FLAIR magnetic resonance.
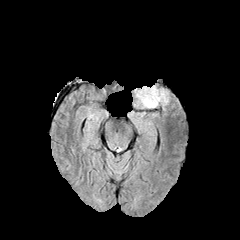
T1-weighted MR image.
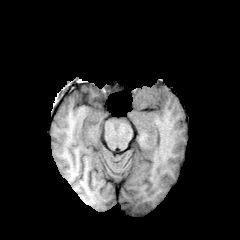
Post-contrast T1-weighted MR.
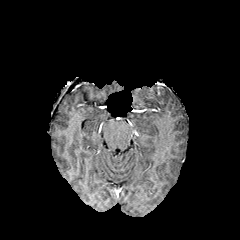
T2-weighted MRI.
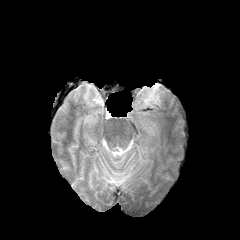
Edema at (136, 85, 165, 107).